Computed tomography.

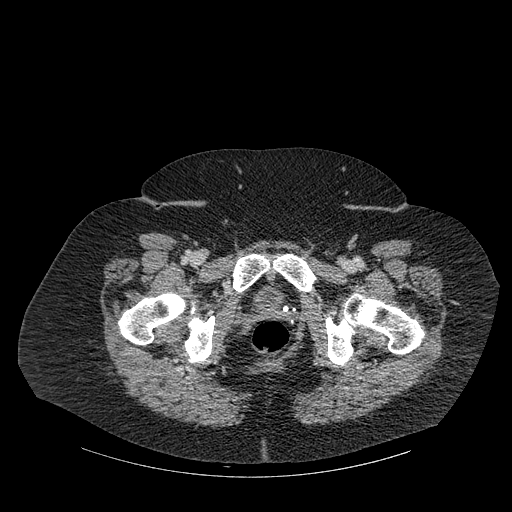
5 bone regions are located at box(233, 254, 269, 291); box(326, 293, 424, 365); box(185, 316, 214, 362); box(273, 254, 315, 291); box(118, 293, 185, 344).